CT slice, 512x512 px, Slice 43/605
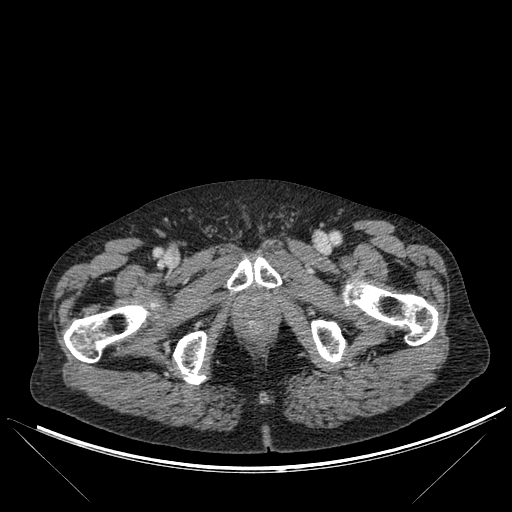 5 bone regions are bounded by [343, 283, 438, 345], [311, 320, 345, 363], [173, 331, 206, 384], [63, 305, 148, 362], [227, 257, 281, 291].